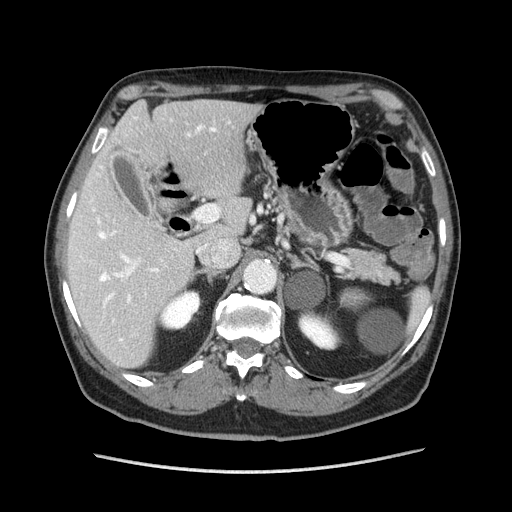
CT scan slice
- pancreas: (292,226,305,239), (348,249,398,283)